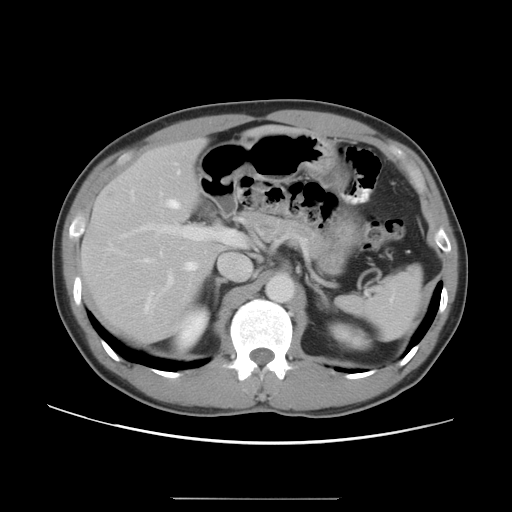
512x512 px, CT image

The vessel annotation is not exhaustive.
{"hepatic_vessel": ["144 258 152 262", "178 171 180 173", "195 236 200 239", "131 192 133 197", "167 199 181 208", "145 291 157 311", "167 274 173 286", "161 253 162 255", "111 249 122 253", "124 223 183 236", "184 262 198 270"], "liver_tumor": ["107 189 114 198"]}